Image size 240x240.
FLAIR MR.
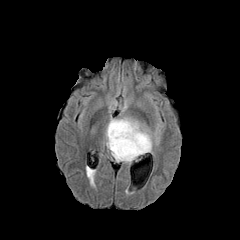
T1-weighted MR.
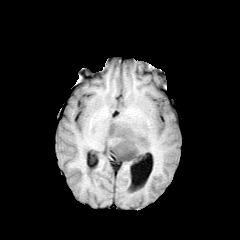
Post-contrast T1-weighted MR image.
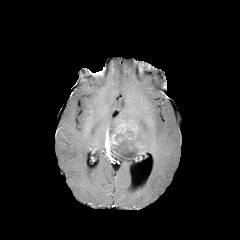
T2-weighted magnetic resonance.
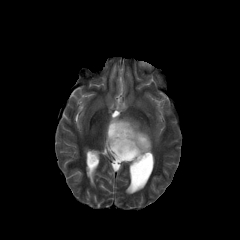
Non-enhancing tumor core: x1=109, y1=122, x2=114, y2=135; x1=111, y1=128, x2=147, y2=159.
Enhancing tumor: x1=135, y1=141, x2=147, y2=154; x1=105, y1=119, x2=140, y2=152.
Edema: x1=104, y1=98, x2=157, y2=154; x1=114, y1=156, x2=141, y2=165.